Field of view 240 mm wide, 1.00 mm slice spacing.
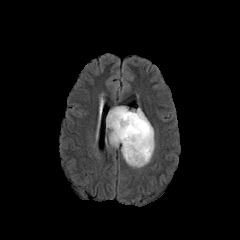
FLAIR MR image.
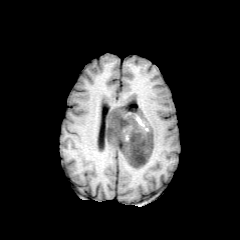
Same slice, T1-weighted MRI.
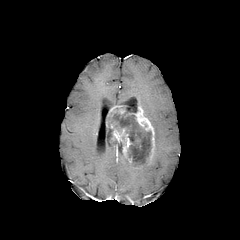
Post-contrast T1-weighted MR.
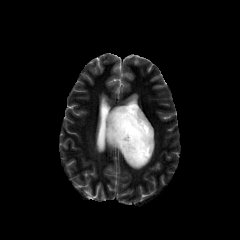
T2-weighted MR.
non-enhancing_tumor_core:
  - x1=106, y1=106, x2=152, y2=163
enhancing_tumor:
  - x1=112, y1=128, x2=131, y2=158
  - x1=133, y1=107, x2=154, y2=154
edema:
  - x1=105, y1=137, x2=116, y2=149
  - x1=122, y1=140, x2=155, y2=168